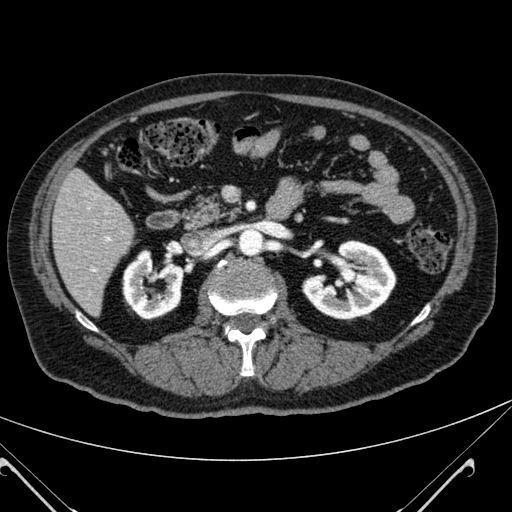 Computed tomography

Kidney = 124, 251, 182, 317; 304, 241, 394, 318.
Liver = 51, 173, 132, 313.